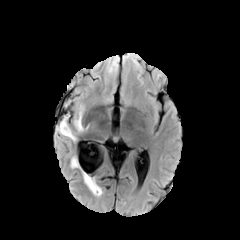
FLAIR magnetic resonance.
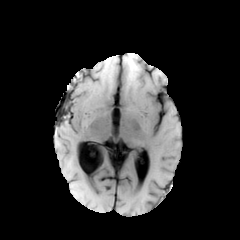
Same slice, T1-weighted MRI.
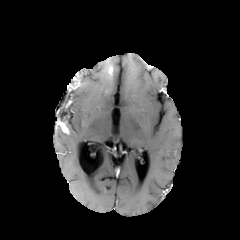
Same slice, post-contrast T1-weighted MRI.
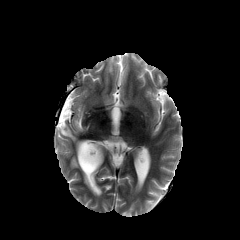
T2-weighted MR image of the same slice.
Head
edema: [71, 157, 79, 167], [56, 104, 83, 141], [82, 170, 101, 195] | enhancing tumor: [58, 121, 67, 133]